FLAIR MR image.
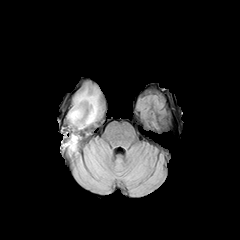
T1-weighted magnetic resonance.
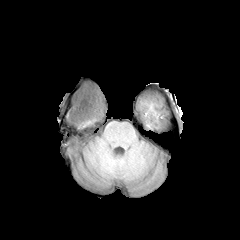
Post-contrast T1-weighted MR image.
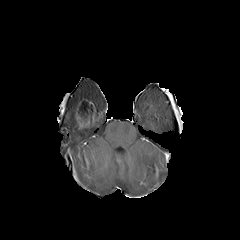
T2-weighted magnetic resonance.
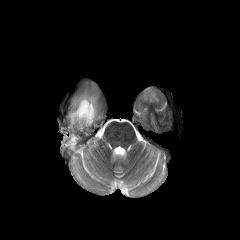
2 edema regions are bounded by {"x1": 68, "y1": 89, "x2": 102, "y2": 129}, {"x1": 64, "y1": 133, "x2": 78, "y2": 155}. The non-enhancing tumor core lies within {"x1": 75, "y1": 99, "x2": 95, "y2": 121}.